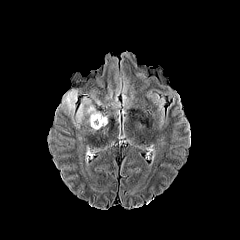
FLAIR MR.
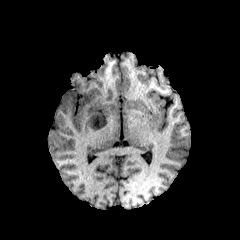
T1-weighted MR image.
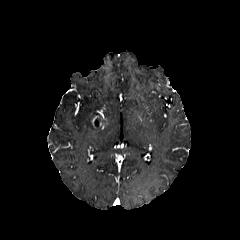
Same slice, post-contrast T1-weighted MR.
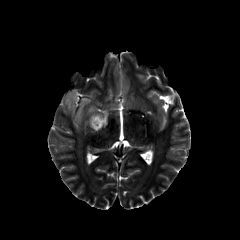
T2-weighted MR.
240x240 px
<segmentation>
  <non-enhancing_tumor_core>x1=94, y1=116, x2=105, y2=129</non-enhancing_tumor_core>
  <edema>x1=75, y1=94, x2=99, y2=131; x1=56, y1=90, x2=76, y2=124; x1=105, y1=90, x2=120, y2=109</edema>
</segmentation>